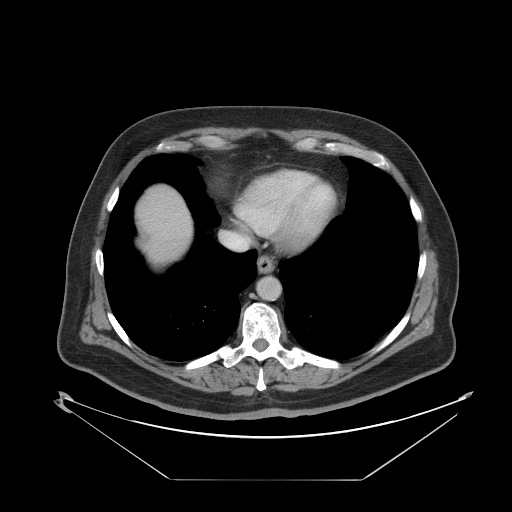

Liver; CT

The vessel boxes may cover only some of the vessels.
Hepatic vessel at 232:233:249:249.